FLAIR MR.
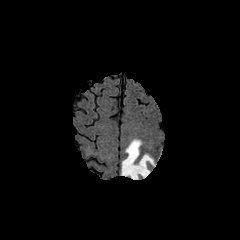
T1-weighted MR.
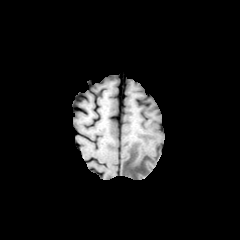
Post-contrast T1-weighted MR.
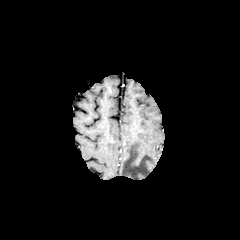
T2-weighted magnetic resonance.
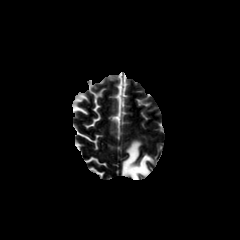
Image size 240x240. Brain.
edema: (x1=122, y1=139, x2=155, y2=179)